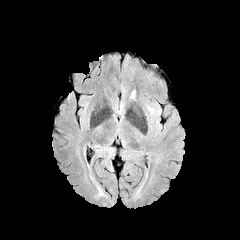
FLAIR MR.
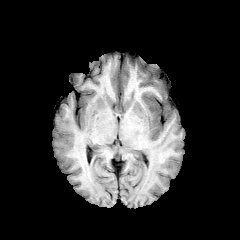
T1-weighted magnetic resonance.
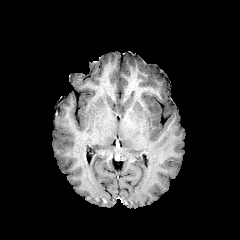
Same slice, post-contrast T1-weighted MR.
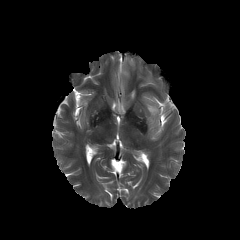
Same slice, T2-weighted MR.
240x240
Edema — <bbox>145, 105, 161, 117</bbox>.